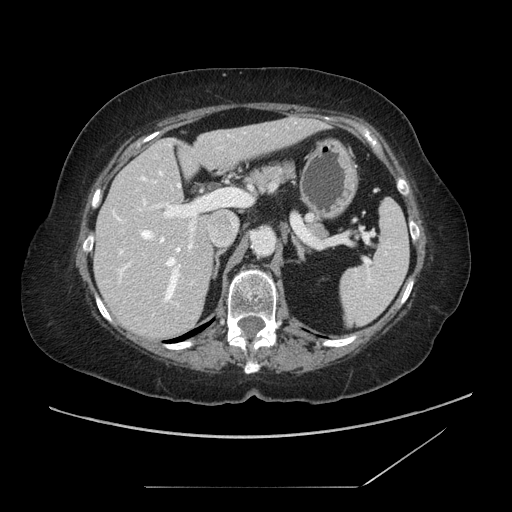 CT slice
pancreas:
  - box(241, 159, 295, 196)
  - box(306, 216, 329, 242)